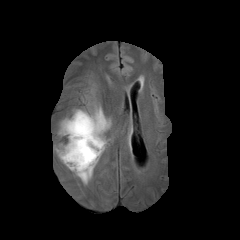
FLAIR MR.
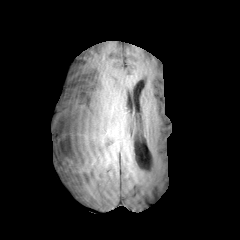
T1-weighted MR image.
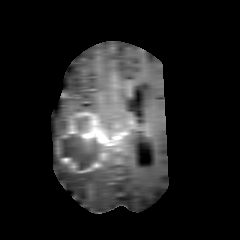
Post-contrast T1-weighted MRI.
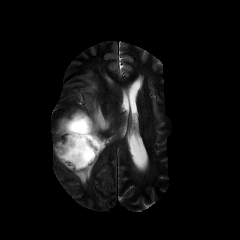
T2-weighted MR.
Enhancing tumor: (67, 112, 109, 160), (79, 162, 101, 172).
Non-enhancing tumor core: (57, 122, 103, 173), (72, 116, 87, 131).
Edema: (56, 106, 111, 137), (74, 173, 92, 184).